FLAIR MRI.
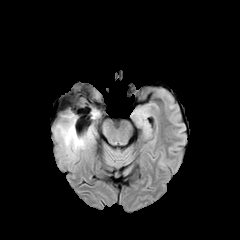
T1-weighted MRI.
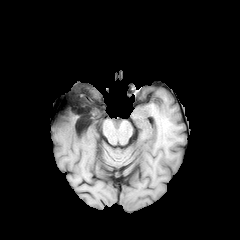
Post-contrast T1-weighted magnetic resonance.
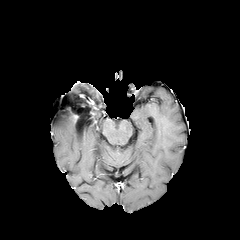
T2-weighted MRI.
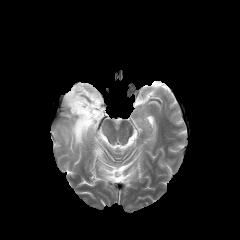
240x240
Edema = (left=53, top=108, right=99, bottom=160).
Non-enhancing tumor core = (left=73, top=98, right=102, bottom=121).